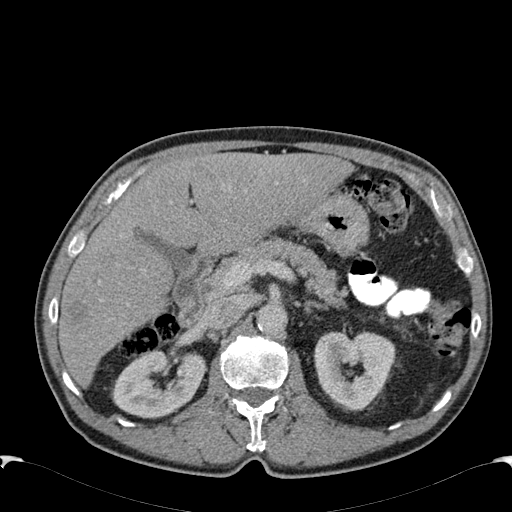

Computed tomography; Abdomen
<segmentation>
  <kidney><bbox>315, 332, 394, 409</bbox>, <bbox>113, 351, 205, 417</bbox></kidney>
  <hepatic_lesion><bbox>70, 302, 87, 319</bbox></hepatic_lesion>
  <liver><bbox>60, 153, 352, 385</bbox></liver>
</segmentation>